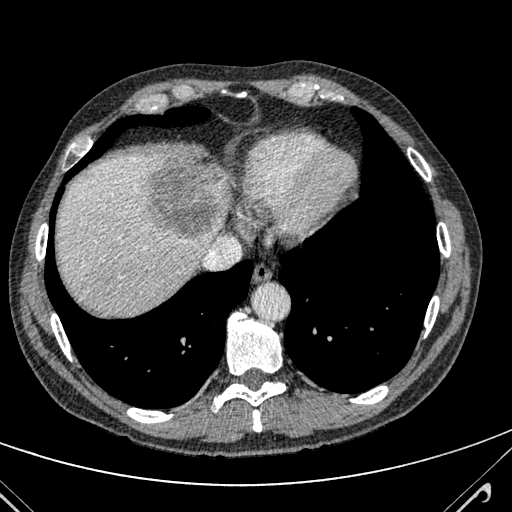

Abdomen, CT image

Liver: region(57, 154, 229, 313).
Liver lesion: region(145, 159, 223, 238).